FLAIR MR.
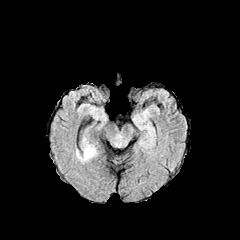
T1-weighted magnetic resonance.
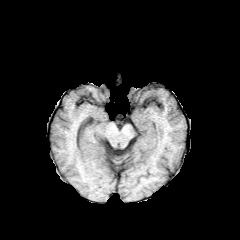
Post-contrast T1-weighted MRI.
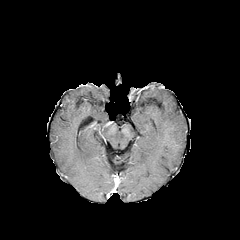
T2-weighted MRI.
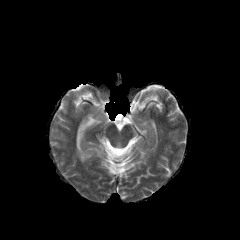
Brain
Annotated regions:
* edema: 76, 144, 97, 161